Hippocampus | MRI
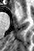
The anterior hippocampus appears at 17 5 18 7.